Image size 240x240. Brain.
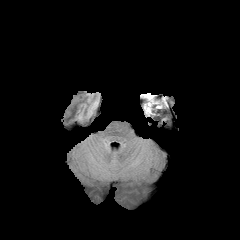
FLAIR magnetic resonance.
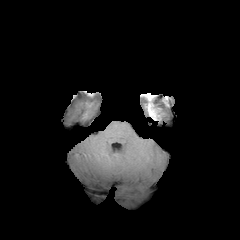
T1-weighted MR.
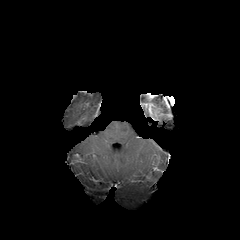
Post-contrast T1-weighted MRI.
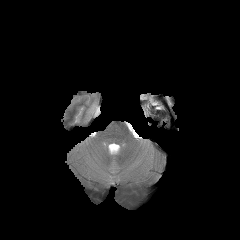
T2-weighted MR image.
Findings:
* edema: box(142, 94, 152, 104); box(146, 104, 160, 115)